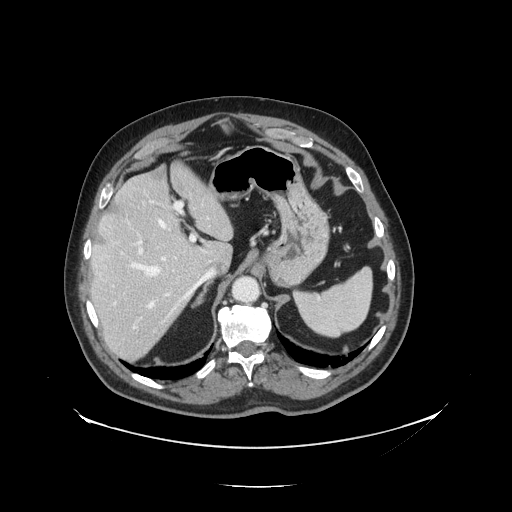

CT scan slice | Image size 512x512 | Liver
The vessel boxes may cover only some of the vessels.
Top 15 of 16 hepatic vessel regions at 114:303:116:305, 204:242:209:246, 148:301:154:308, 204:269:216:276, 150:201:154:203, 173:205:176:208, 162:257:165:260, 158:220:170:230, 135:237:142:253, 167:307:175:317, 184:286:194:299, 132:322:136:328, 126:220:129:224, 165:294:169:296, 130:263:161:276.
Liver tumor at 151:165:165:180.